Computed tomography; Image size 512x512

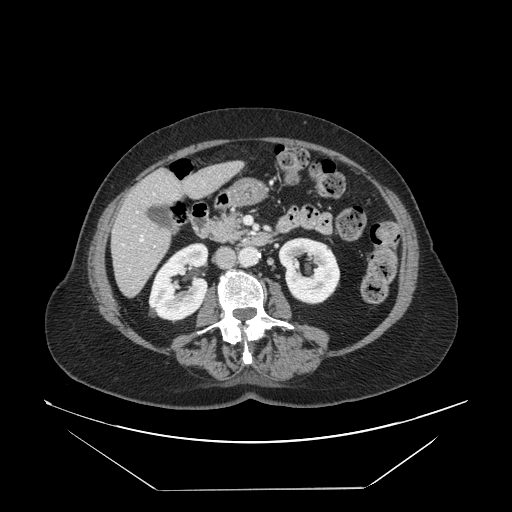 Pancreas: l=204, t=211, r=249, b=244.